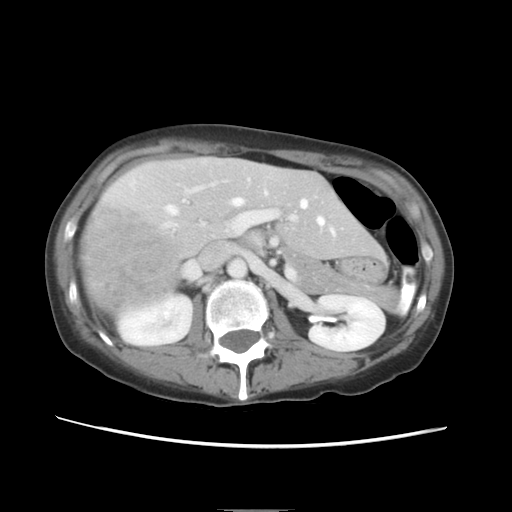
CT scan slice | Image size 512x512

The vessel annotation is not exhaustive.
Liver tumor — 82, 202, 183, 311.
Hepatic vessel — 230, 211, 278, 233; 300, 199, 307, 207; 290, 215, 296, 219; 331, 228, 335, 234; 212, 182, 214, 184; 202, 222, 203, 224; 166, 205, 176, 213; 233, 198, 242, 205; 185, 186, 201, 192; 164, 222, 179, 232; 317, 217, 324, 224; 265, 190, 267, 193.